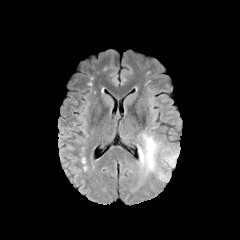
FLAIR MR image.
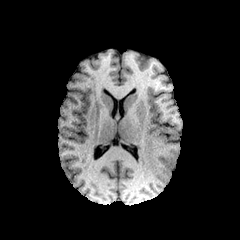
T1-weighted MRI.
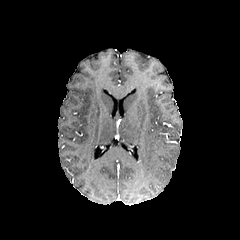
Post-contrast T1-weighted MR.
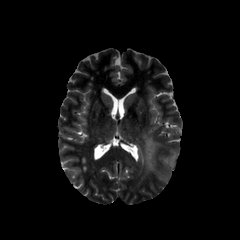
T2-weighted MRI of the same slice.
Brain. 240x240 px.
<segmentation>
  <edema>[158,173,171,182], [166,155,176,166], [137,133,156,175]</edema>
</segmentation>